FLAIR MR.
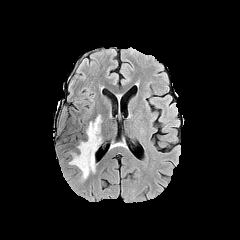
T1-weighted MR image.
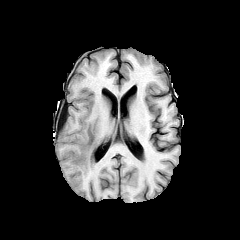
Post-contrast T1-weighted magnetic resonance.
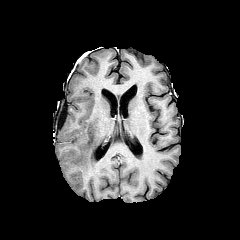
T2-weighted magnetic resonance.
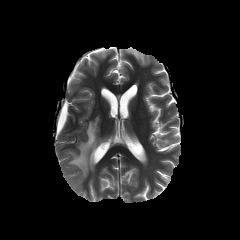
The edema is bounded by x1=69, y1=114, x2=101, y2=180.